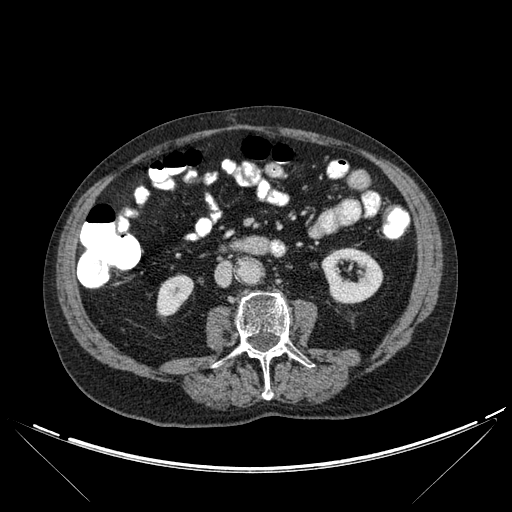

CT.

Kidney: bounding box box(322, 248, 382, 302); box(157, 275, 193, 315).
Bone: bounding box box(230, 292, 291, 399).